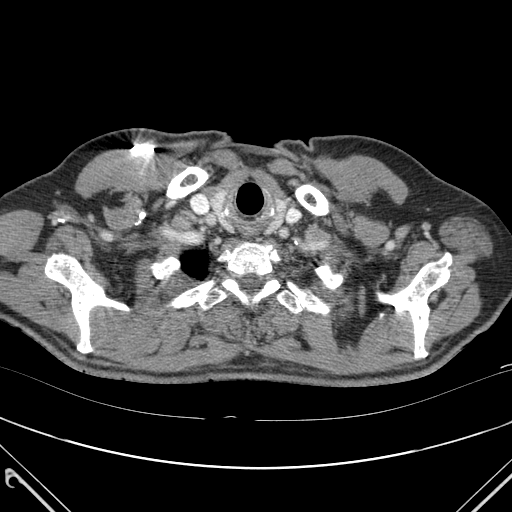 CT scan slice | Chest
bone:
  - [222,279,279,303]
  - [172,281,226,308]
  - [219,243,279,274]
  - [167,167,207,198]
  - [151,257,179,278]
  - [295,185,328,215]
  - [45,254,128,352]
  - [277,282,329,313]
  - [315,266,342,288]
  - [378,253,451,357]
lung:
  - [181,251,207,279]